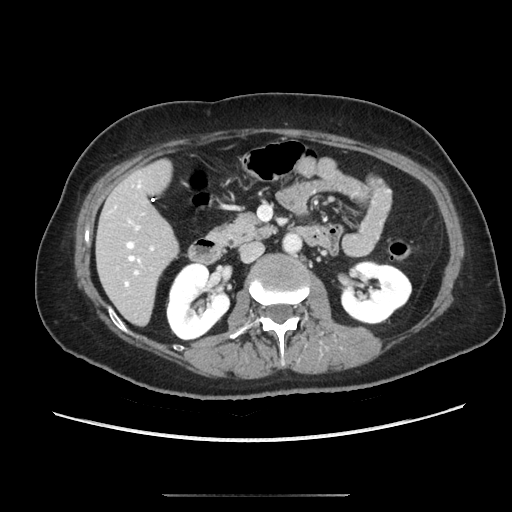
Abdomen. CT slice.

The pancreas is at 227, 214, 272, 245.